240x240 px | Slice 107/155
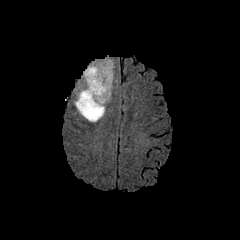
FLAIR MR.
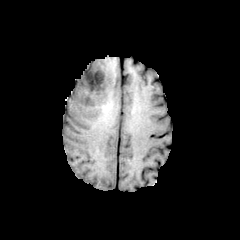
T1-weighted MRI.
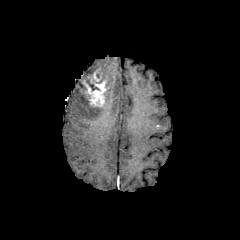
Post-contrast T1-weighted MRI of the same slice.
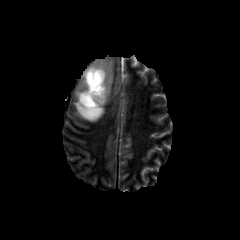
Same slice, T2-weighted MR.
{
  "enhancing_tumor": [
    "<box>82,68,106,106</box>"
  ],
  "edema": [
    "<box>83,60,112,104</box>",
    "<box>75,83,105,122</box>"
  ]
}